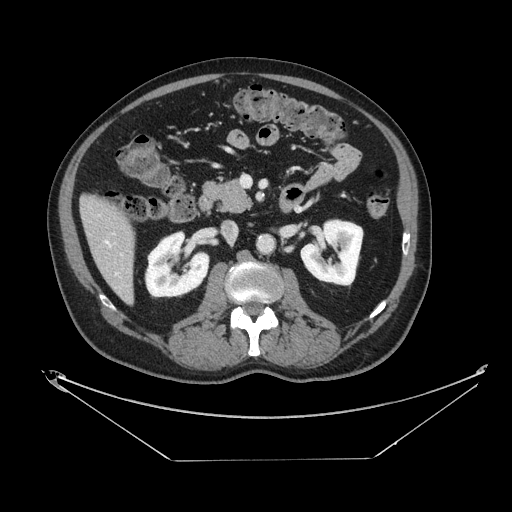
CT

Annotated regions:
- pancreas: [x1=216, y1=180, x2=252, y2=212]